Field of view 429 mm wide, 0.70 mm slice spacing | Slice 454/917 | Computed tomography | 512x512 px 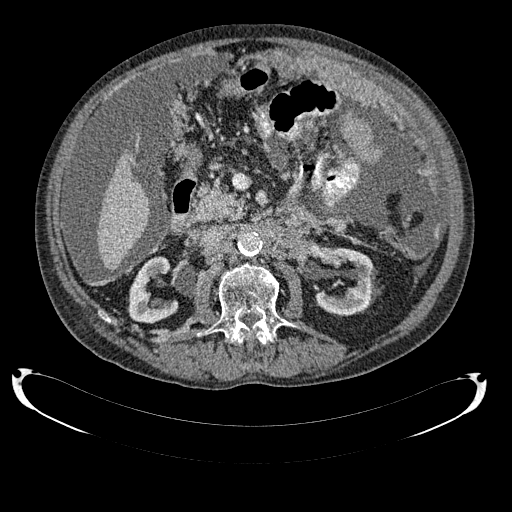

The liver is located at <box>97,149,149,270</box>. 2 kidney regions are bounded by <box>316,248,372,315</box>, <box>129,257,177,322</box>.